MR; Field of view 400 mm wide, 1.37 mm slice spacing; 320x320 px
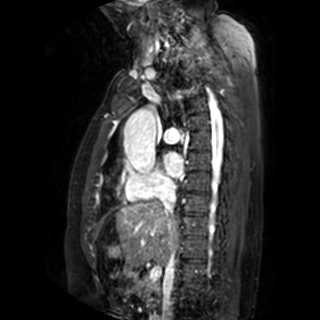

Left atrium: (x1=165, y1=153, x2=183, y2=176).